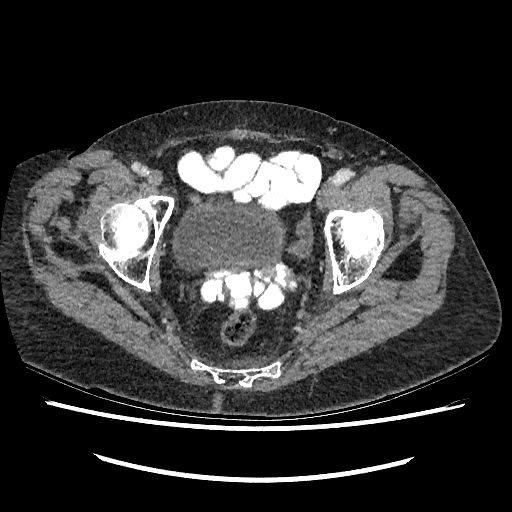

Lower abdomen | CT scan slice
Annotated regions:
* urinary bladder: x1=173 y1=194 x2=286 y2=272